CT scan slice, Image size 512x512, Field of view 335x335 mm
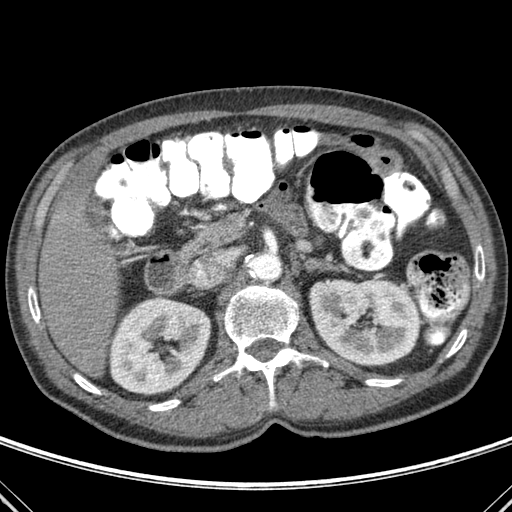

2 kidney regions appear at region(310, 280, 419, 364); region(111, 299, 209, 393). 7 bone regions appear at region(149, 399, 179, 411); region(214, 283, 327, 406); region(365, 379, 401, 387); region(446, 329, 466, 356); region(74, 374, 100, 394); region(475, 244, 484, 280); region(28, 287, 39, 323). The liver is bounded by region(39, 178, 119, 377).